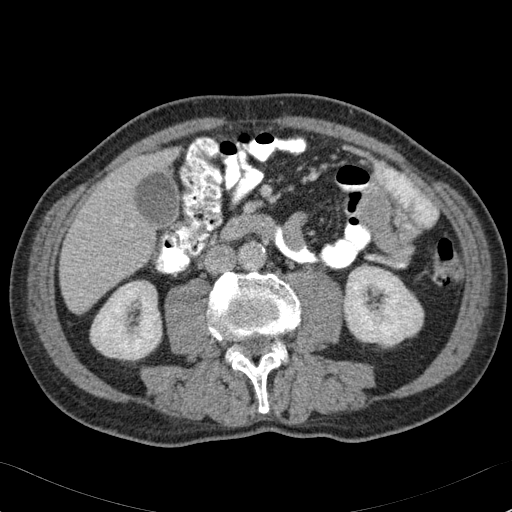
CT slice, Abdomen, 512x512 px
Segmented structures:
• kidney: (91, 282, 161, 359), (344, 266, 423, 345)
• liver: (60, 150, 174, 311)